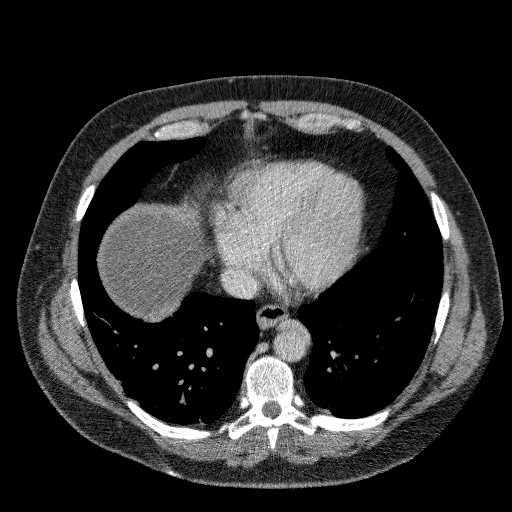 Image size 512x512 | CT image
The liver is bounded by x1=100 y1=205 x2=203 y2=319.